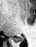 Hippocampus, MR image
The posterior hippocampus is at 12, 36, 23, 40.